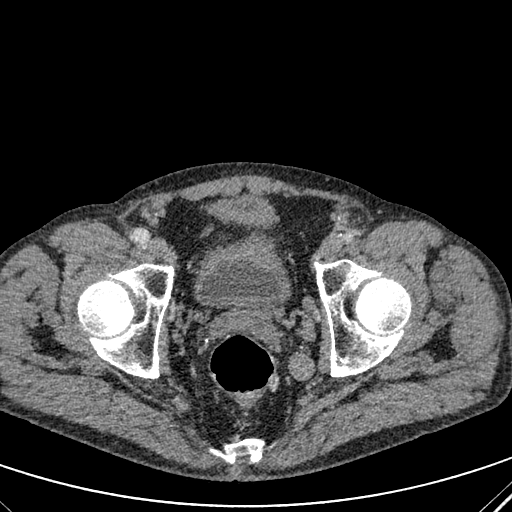 CT, Lower abdomen
The urinary bladder lies within [201, 256, 281, 301].